Field of view 412x412 mm | CT | Abdomen

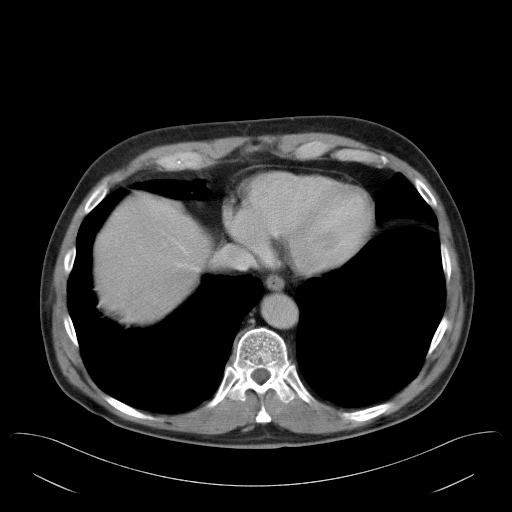

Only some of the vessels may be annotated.
Annotated regions:
* hepatic vessel: region(175, 263, 198, 270); region(172, 239, 187, 253)